FLAIR MR.
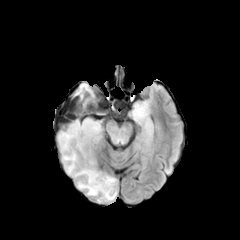
T1-weighted MR image.
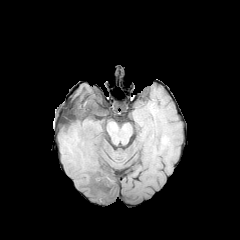
Post-contrast T1-weighted MR image.
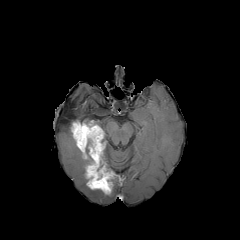
T2-weighted magnetic resonance.
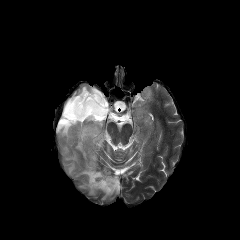
240x240 px, Head
edema: x1=132, y1=103, x2=146, y2=120; x1=74, y1=84, x2=93, y2=96; x1=78, y1=178, x2=117, y2=199; x1=58, y1=106, x2=94, y2=178 | enhancing tumor: x1=71, y1=120, x2=103, y2=155; x1=85, y1=162, x2=114, y2=195 | non-enhancing tumor core: x1=68, y1=118, x2=85, y2=131; x1=82, y1=140, x2=107, y2=183